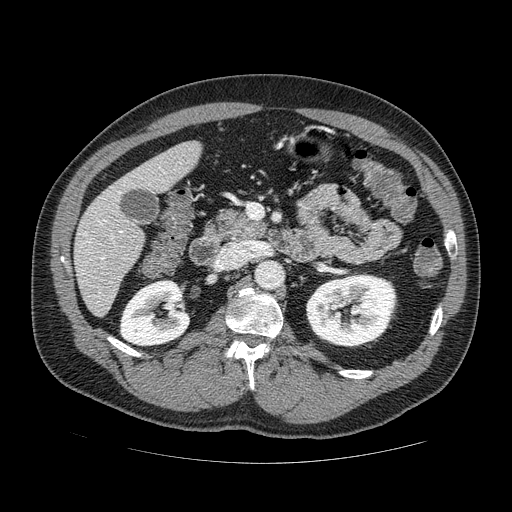
CT image
* pancreas: 216:209:271:242